CT slice 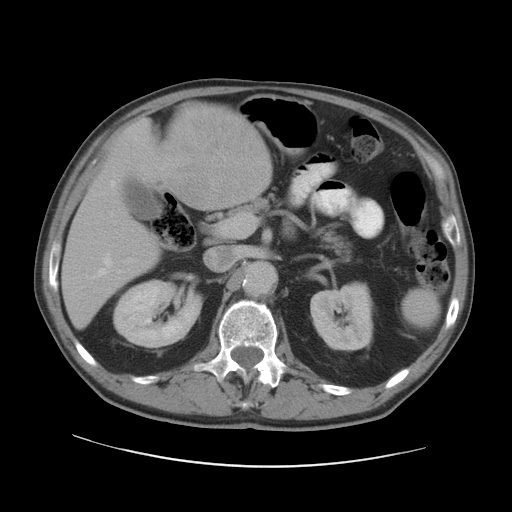 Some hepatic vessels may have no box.
Hepatic vessel = box=[103, 253, 110, 265]; box=[118, 270, 122, 272]; box=[110, 181, 115, 186]; box=[92, 268, 106, 278]; box=[113, 192, 115, 195].
Liver tumor = box=[157, 107, 270, 209].